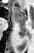

MRI | Medial temporal lobe

The anterior hippocampus is located at (left=12, top=6, right=27, bottom=20). The posterior hippocampus is at (left=17, top=21, right=24, bottom=36).